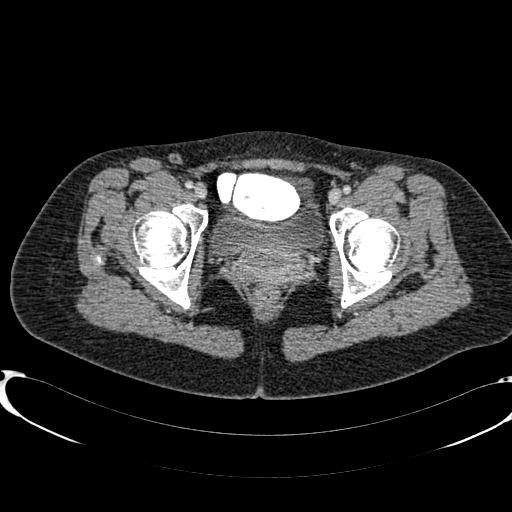 CT slice. Image size 512x512.
Urinary bladder: <bbox>211, 198, 321, 256</bbox>.